Computed tomography. Slice 452/629.
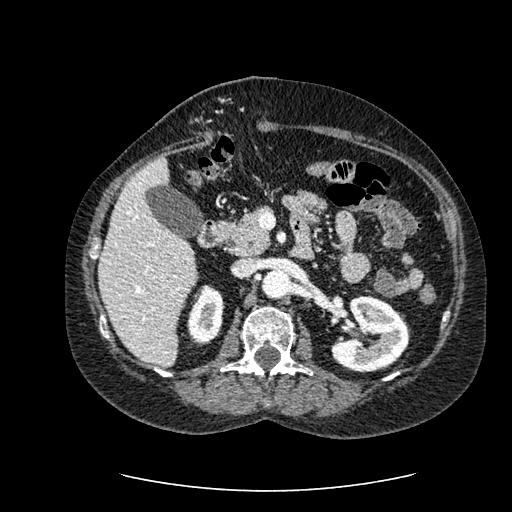 The liver is at (98, 157, 198, 365). 2 kidney regions appear at (326, 297, 408, 371), (188, 286, 222, 342).